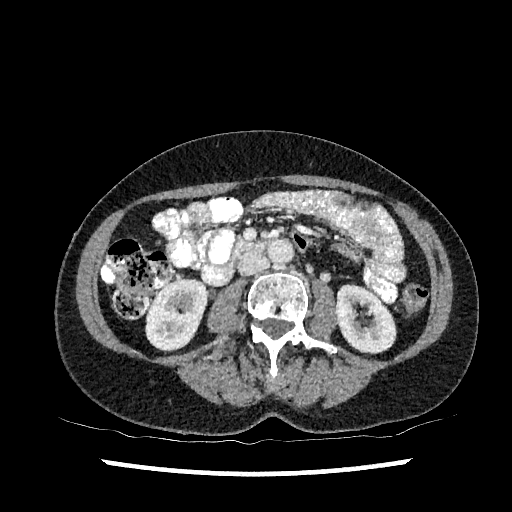 CT. Abdomen.

2 kidney regions are located at (336,285,395,352), (146,280,206,349).